Slice 81 of 155, Image width 240 mm, Brain
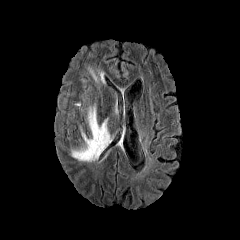
FLAIR magnetic resonance.
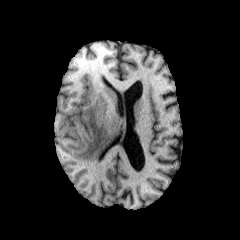
T1-weighted MRI of the same slice.
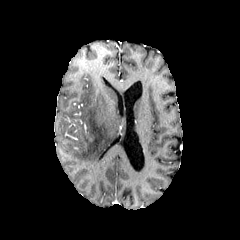
Post-contrast T1-weighted MR image.
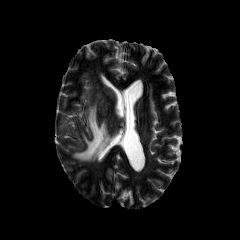
T2-weighted MR image of the same slice.
Findings:
- edema: (71, 103, 113, 161)